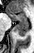

Hippocampus. 34x53. MR.
The posterior hippocampus is at [x1=15, y1=24, x2=28, y2=36]. The anterior hippocampus is bounded by [x1=7, y1=13, x2=27, y2=23].